Slice 78/155, Head
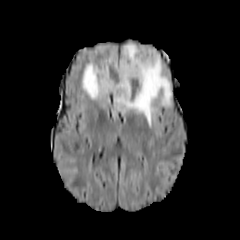
FLAIR magnetic resonance.
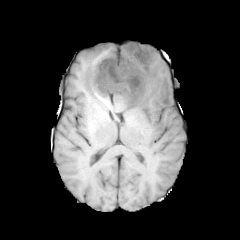
T1-weighted MR image of the same slice.
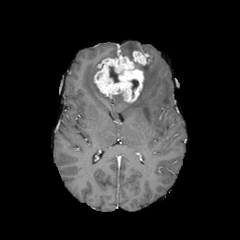
Same slice, post-contrast T1-weighted MRI.
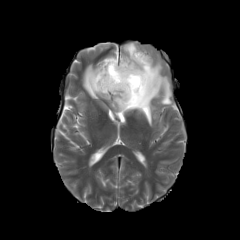
T2-weighted MR image.
Findings:
* non-enhancing tumor core: box(131, 79, 138, 95); box(108, 66, 120, 82); box(129, 52, 146, 70); box(112, 93, 123, 100)
* edema: box(82, 42, 172, 127)
* enhancing tumor: box(132, 51, 149, 65); box(94, 55, 143, 103)